CT image; Field of view 339 mm wide, 0.80 mm slice spacing; Lower abdomen
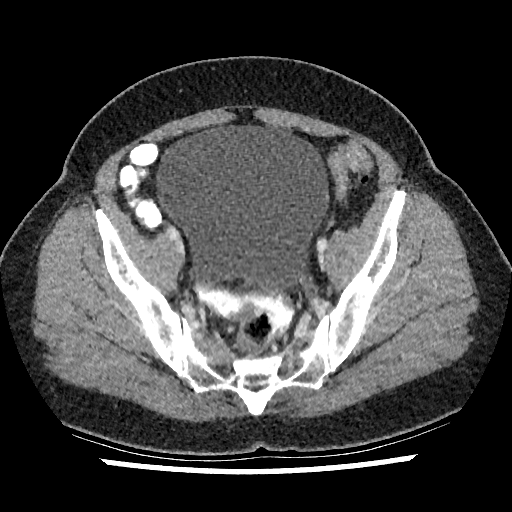
Urinary bladder at 156,123,329,292.